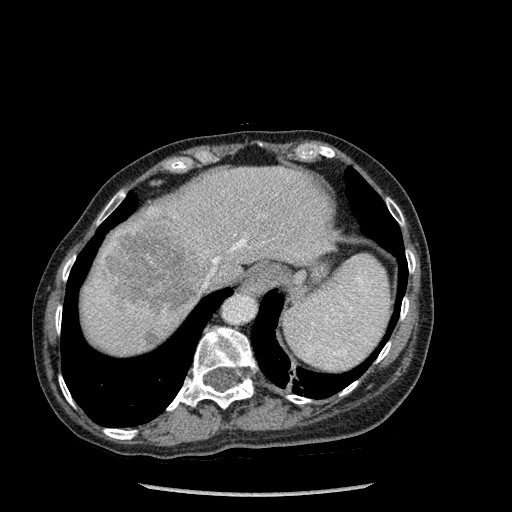

CT scan slice
3 lung regions appear at <bbox>251, 291, 373, 398</bbox>, <bbox>345, 168, 407, 331</bbox>, <bbox>60, 193, 230, 427</bbox>. 12 bone regions appear at <bbox>406, 249, 415, 272</bbox>, <bbox>104, 428, 136, 439</bbox>, <bbox>62, 255, 75, 280</bbox>, <bbox>286, 395, 310, 404</bbox>, <bbox>97, 191, 125, 224</bbox>, <bbox>59, 376, 73, 406</bbox>, <bbox>339, 381, 358, 395</bbox>, <bbox>386, 198, 404, 225</bbox>, <bbox>55, 305, 61, 333</bbox>, <bbox>167, 327, 256, 410</bbox>, <bbox>376, 342, 391, 362</bbox>, <bbox>400, 297, 409, 319</bbox>. The liver is bounded by <bbox>80, 166, 338, 356</bbox>. 2 liver lesion regions appear at <bbox>145, 329, 158, 342</bbox>, <bbox>102, 215, 206, 313</bbox>.